Liver | CT | Slice index 24

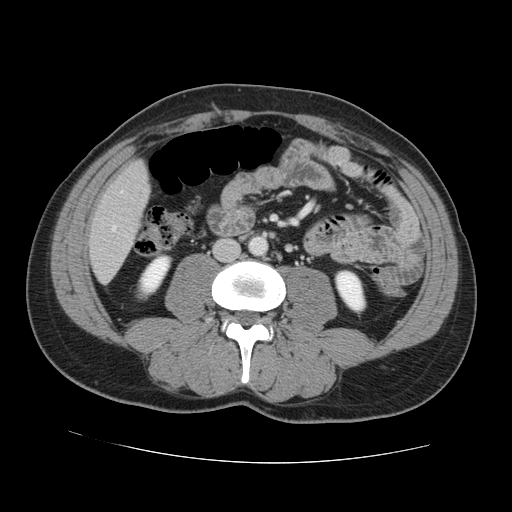
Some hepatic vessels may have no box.
hepatic vessel: (x1=120, y1=191, x2=122, y2=192), (x1=128, y1=243, x2=129, y2=245), (x1=112, y1=226, x2=115, y2=230), (x1=124, y1=235, x2=129, y2=239)